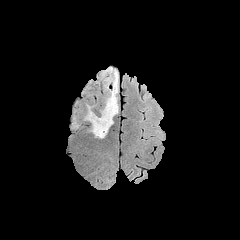
FLAIR magnetic resonance.
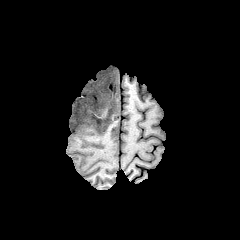
T1-weighted MR image of the same slice.
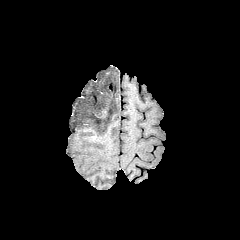
Post-contrast T1-weighted MRI.
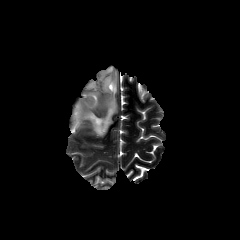
T2-weighted MR.
edema: {"x1": 85, "y1": 68, "x2": 118, "y2": 138}